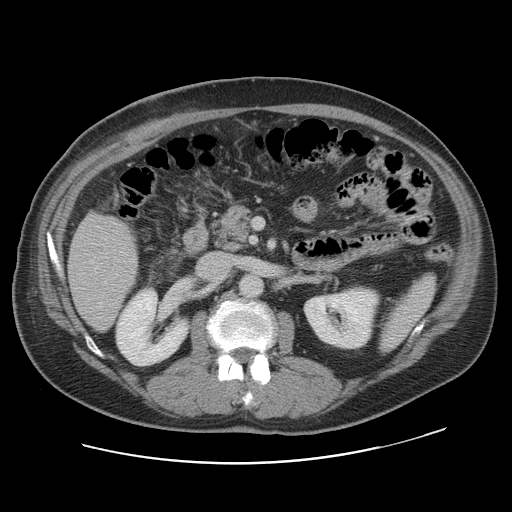

Computed tomography | Abdomen
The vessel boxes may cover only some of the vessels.
hepatic_vessel:
  - box(115, 273, 117, 275)
  - box(101, 295, 103, 297)
  - box(104, 281, 106, 283)
  - box(97, 302, 102, 310)